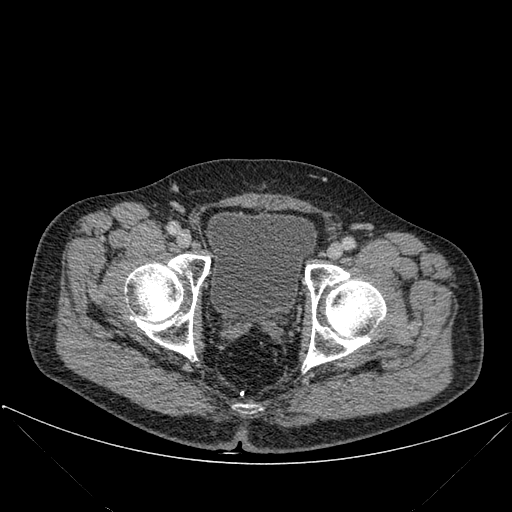 CT scan slice, Pelvis, Image size 512x512

<segmentation>
  <bone><bbox>125, 254, 210, 360</bbox>, <bbox>235, 404, 256, 412</bbox>, <bbox>302, 264, 386, 372</bbox></bone>
  <urinary_bladder><bbox>206, 210, 316, 325</bbox></urinary_bladder>
</segmentation>